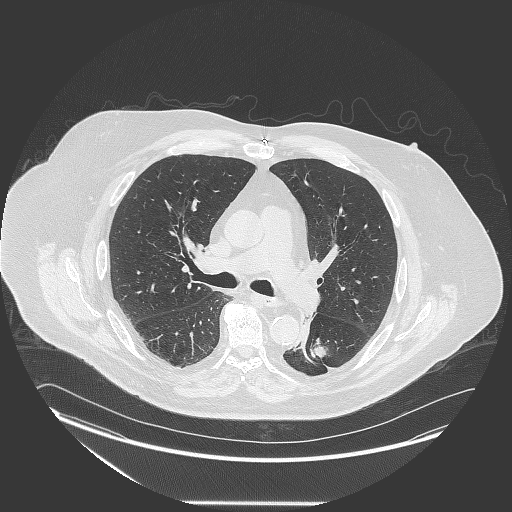
Chest; Image size 512x512; Computed tomography
Lung tumor = x1=287, y1=305, x2=332, y2=365.